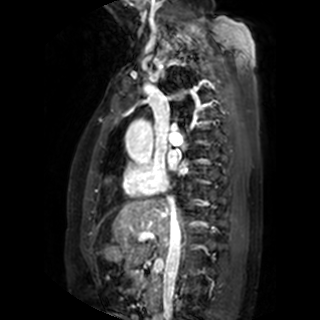
Magnetic resonance. 320x320 px.

Left atrium = 168 152 176 169.